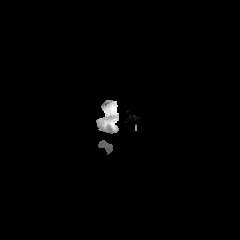
FLAIR MR.
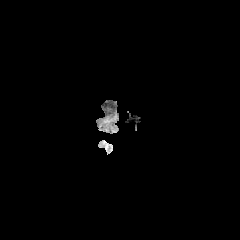
T1-weighted MRI.
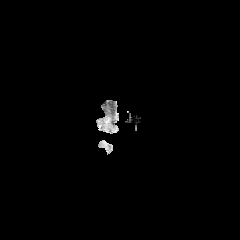
Post-contrast T1-weighted MR of the same slice.
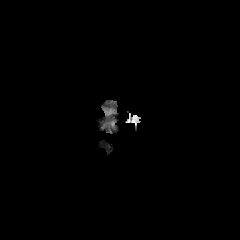
T2-weighted MRI.
Head
Edema — <box>106,104,116,114</box>.